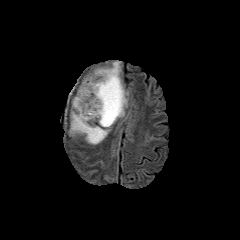
FLAIR MR.
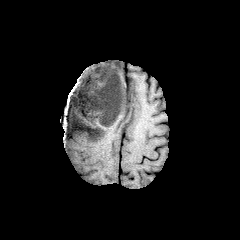
Same slice, T1-weighted MR.
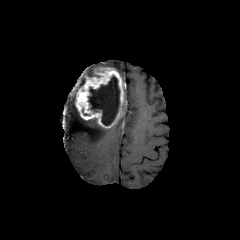
Post-contrast T1-weighted MR image of the same slice.
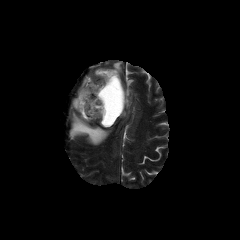
T2-weighted MR image.
Head | 240x240
edema: <bbox>111, 61, 121, 76</bbox>, <bbox>69, 98, 111, 145</bbox>, <bbox>120, 88, 130, 118</bbox> | enhancing tumor: <bbox>74, 65, 128, 128</bbox> | non-enhancing tumor core: <bbox>89, 76, 119, 125</bbox>